CT scan slice. 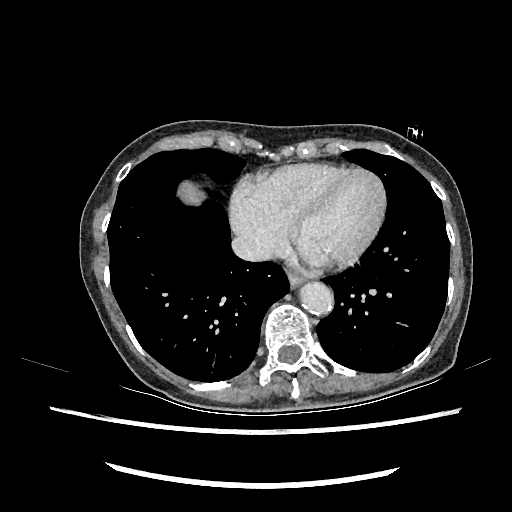
The liver is bounded by (x1=183, y1=185, x2=199, y2=203).